Hippocampus. MR. Image size 38x55. Slice 10 of 31.
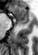

Segmented structures:
- anterior hippocampus: bbox(11, 5, 29, 23)